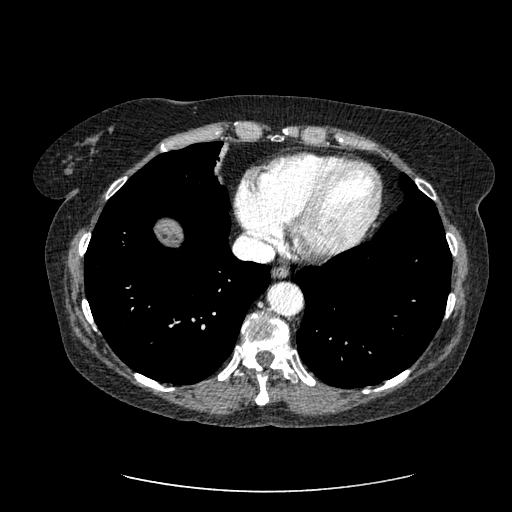

CT image.

Annotated regions:
- liver: (155,219,183,240)